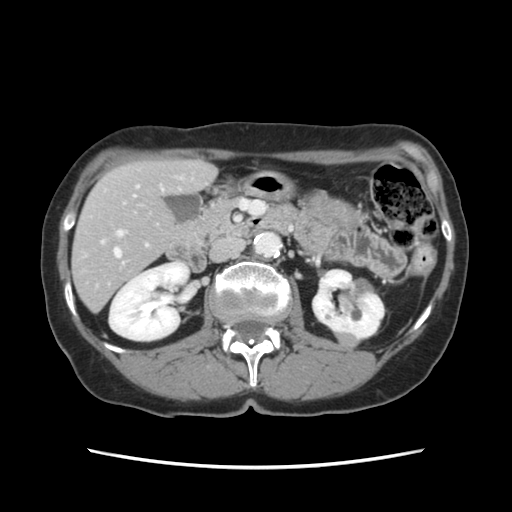
Abdomen. 512x512 px. CT scan slice.

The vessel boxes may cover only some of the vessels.
* hepatic vessel: 117, 231, 123, 235; 101, 241, 104, 243; 146, 244, 147, 246; 114, 249, 120, 256; 137, 186, 138, 187